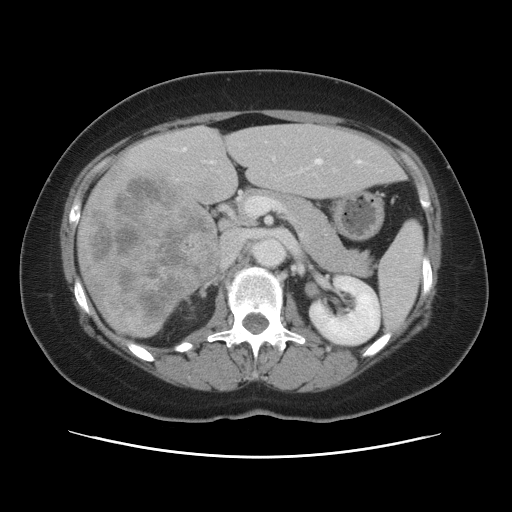 CT slice

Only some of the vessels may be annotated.
- liver tumor: {"x1": 81, "y1": 175, "x2": 215, "y2": 328}
- hepatic vessel: {"x1": 315, "y1": 159, "x2": 321, "y2": 164}, {"x1": 357, "y1": 160, "x2": 363, "y2": 162}, {"x1": 273, "y1": 157, "x2": 274, "y2": 159}, {"x1": 205, "y1": 161, "x2": 213, "y2": 163}, {"x1": 245, "y1": 197, "x2": 282, "y2": 214}, {"x1": 184, "y1": 148, "x2": 185, "y2": 150}